FLAIR MR image.
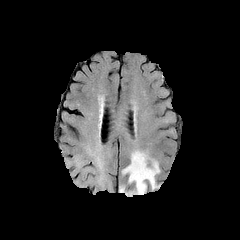
T1-weighted MR image.
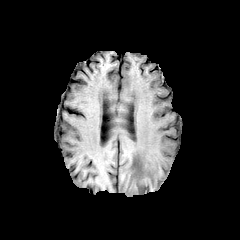
Post-contrast T1-weighted MRI.
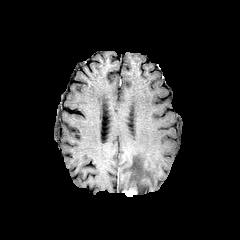
T2-weighted magnetic resonance.
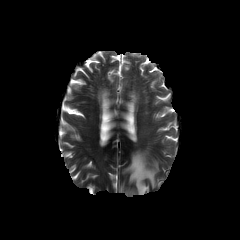
Head
• enhancing tumor: 122:190:136:196
• edema: 122:151:159:194